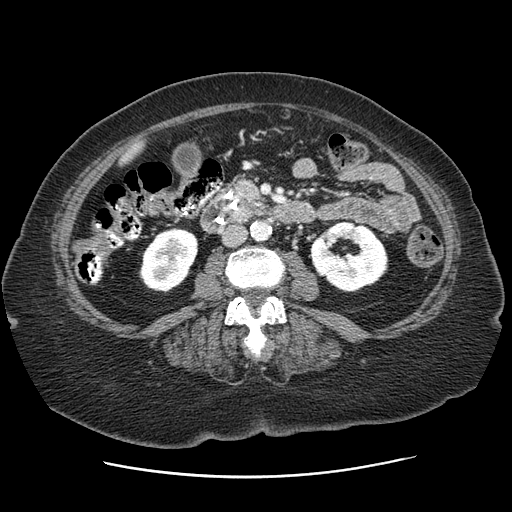
Computed tomography. Abdomen. Image size 512x512.

The pancreas appears at [230, 175, 261, 204].